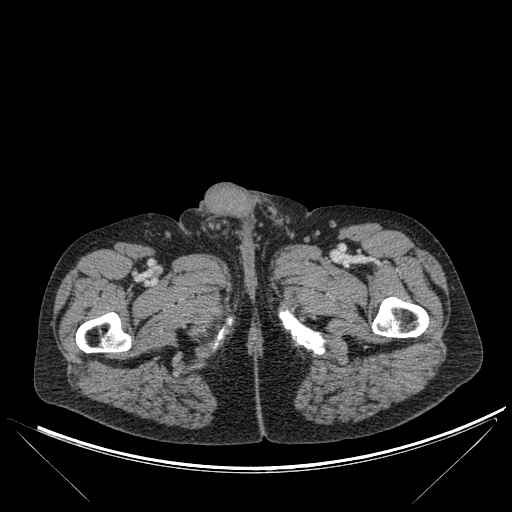

CT image

<segmentation>
  <bone>box(372, 297, 428, 337); box(280, 310, 324, 354); box(217, 329, 224, 341); box(76, 312, 131, 352)</bone>
</segmentation>